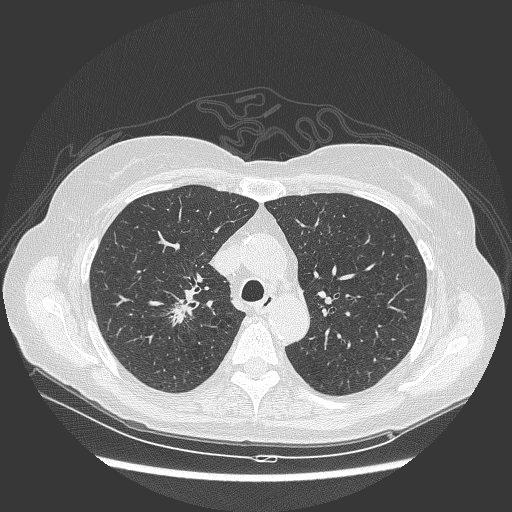

512x512; CT image
{"lung_tumor": ["164:302:189:328"]}